Slice 97/155
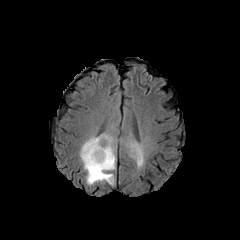
FLAIR magnetic resonance.
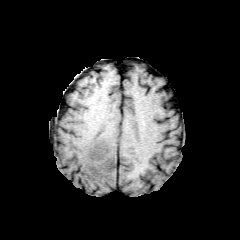
Same slice, T1-weighted MR.
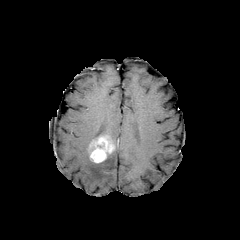
Same slice, post-contrast T1-weighted MR image.
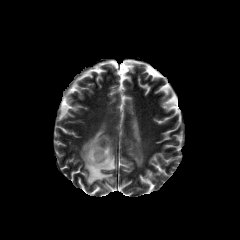
Same slice, T2-weighted MR image.
<segmentation>
  <enhancing_tumor>(x1=88, y1=136, x2=115, y2=163)</enhancing_tumor>
  <edema>(x1=79, y1=131, x2=117, y2=186), (x1=126, y1=138, x2=144, y2=167)</edema>
</segmentation>